Slice 63 of 155
FLAIR magnetic resonance.
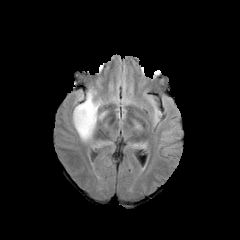
T1-weighted MR image.
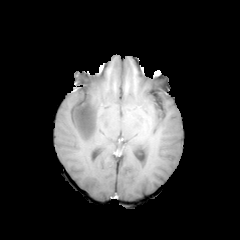
Post-contrast T1-weighted MRI.
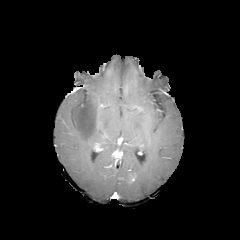
T2-weighted MRI.
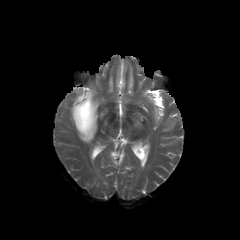
<segmentation>
  <edema>x1=145, y1=96, x2=161, y2=124; x1=71, y1=84, x2=104, y2=150</edema>
  <non-enhancing_tumor_core>x1=78, y1=100, x2=92, y2=135</non-enhancing_tumor_core>
</segmentation>